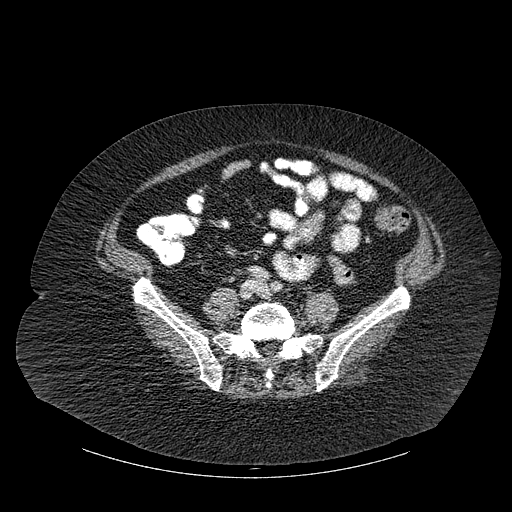
Computed tomography. 512x512 px. {
  "bone": [
    "bbox(133, 277, 221, 390)",
    "bbox(315, 286, 409, 391)",
    "bbox(266, 369, 273, 387)",
    "bbox(213, 303, 322, 363)"
  ]
}